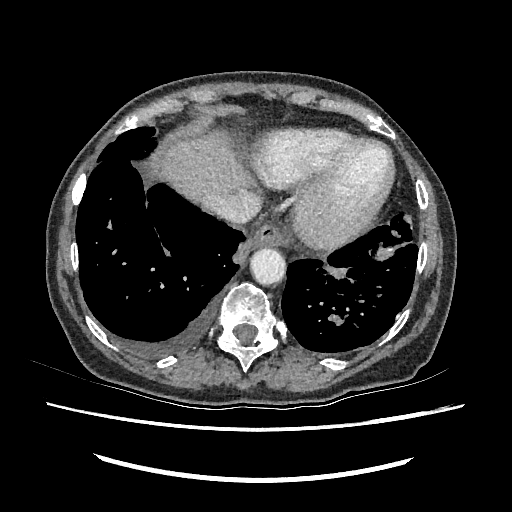 CT image | Liver
{"liver": ["161 134 252 205"]}